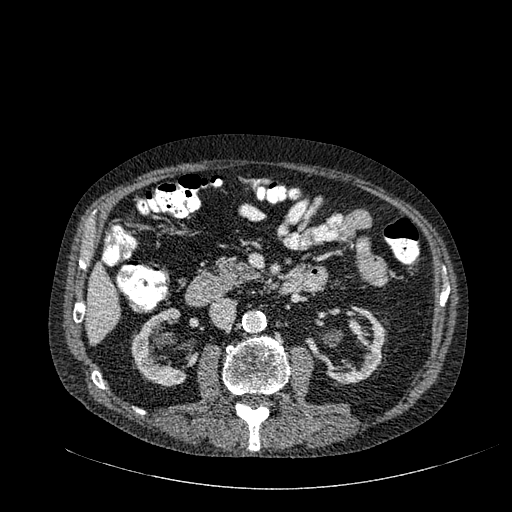
Image size 512x512; CT scan slice
{"kidney": ["314,306,386,383", "189,317,198,327", "185,352,197,366", "131,308,192,386", "333,331,342,345"], "liver": ["87,263,118,344"]}